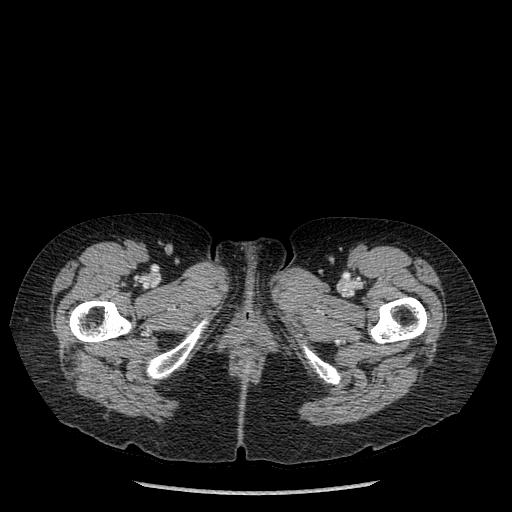 CT slice; 512x512

4 bone regions appear at 146,318,207,378; 302,344,340,384; 67,299,131,344; 370,296,427,343.